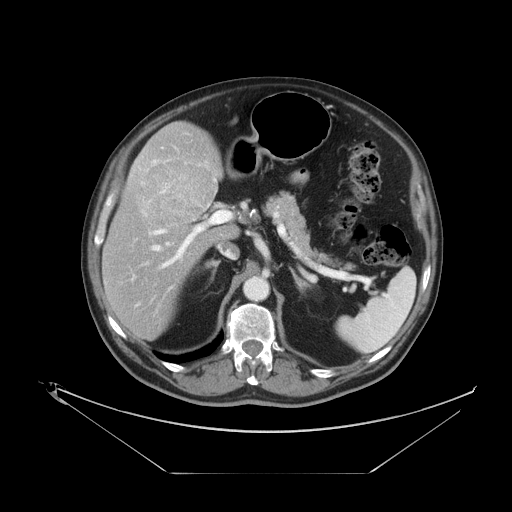

CT; 512x512
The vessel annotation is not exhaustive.
{"liver_tumor": ["(x1=144, y1=161, x2=215, y2=223)"], "hepatic_vessel": ["(x1=167, y1=243, x2=168, y2=245)", "(x1=151, y1=160, x2=158, y2=165)", "(x1=210, y1=211, x2=230, y2=222)", "(x1=132, y1=276, x2=134, y2=279)", "(x1=161, y1=226, x2=203, y2=267)", "(x1=143, y1=199, x2=149, y2=205)", "(x1=141, y1=181, x2=144, y2=184)", "(x1=138, y1=167, x2=139, y2=168)", "(x1=145, y1=170, x2=148, y2=171)", "(x1=193, y1=219, x2=194, y2=220)", "(x1=164, y1=160, x2=168, y2=162)", "(x1=142, y1=210, x2=146, y2=215)", "(x1=136, y1=304, x2=138, y2=305)", "(x1=149, y1=229, x2=166, y2=234)", "(x1=152, y1=246, x2=161, y2=250)"]}